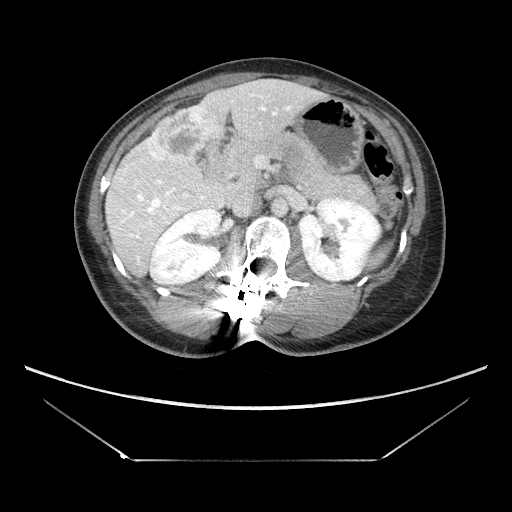

Abdomen; Image size 512x512; Computed tomography
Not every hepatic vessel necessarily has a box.
liver tumor: box(147, 105, 210, 164)